FLAIR magnetic resonance.
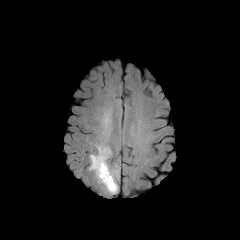
T1-weighted magnetic resonance.
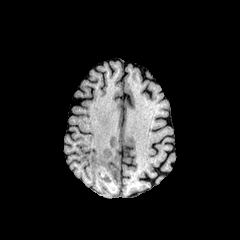
Post-contrast T1-weighted MR.
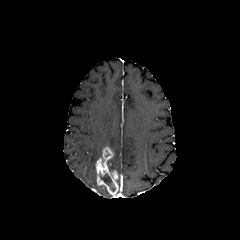
T2-weighted MR image.
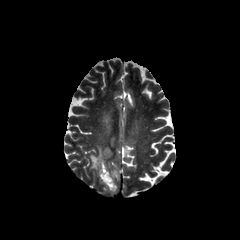
Enhancing tumor: bounding box (left=94, top=146, right=119, bottom=195).
Edema: bounding box (left=93, top=108, right=111, bottom=163).
Non-enhancing tumor core: bounding box (left=100, top=172, right=115, bottom=192).